Abdomen | CT scan slice | Slice 121 of 212 | 512x512 px
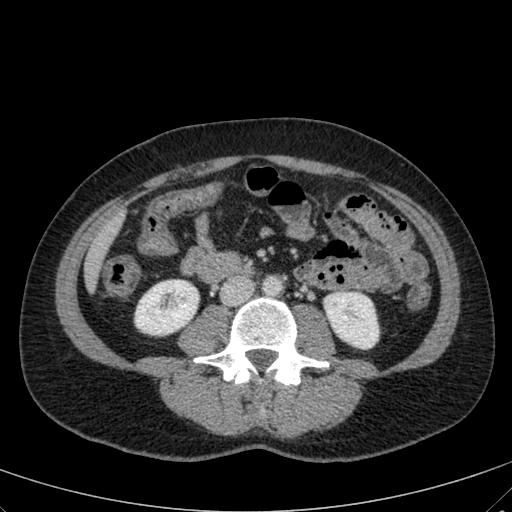 {"liver": ["(84,214,120,292)"], "kidney": ["(324,292,378,348)", "(135,280,197,334)"]}